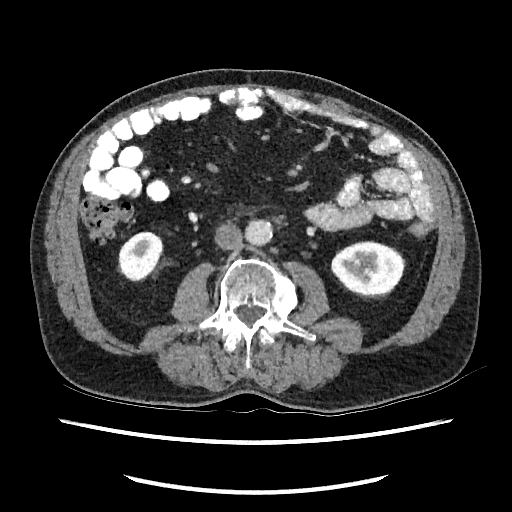

CT slice | 512x512
{
  "kidney": [
    "bbox(331, 241, 404, 296)",
    "bbox(118, 232, 162, 280)"
  ]
}